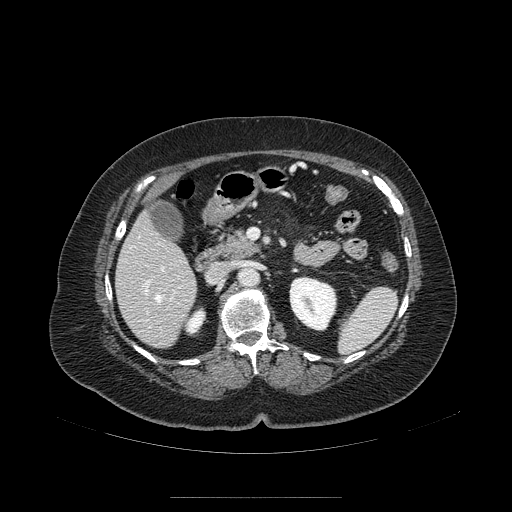

Abdomen; Computed tomography; 512x512
The pancreas is at box=[221, 226, 260, 262].